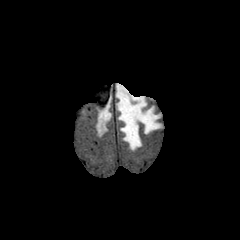
FLAIR MRI.
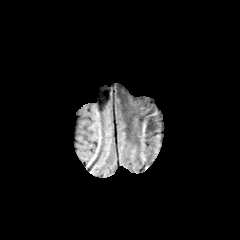
T1-weighted MR image of the same slice.
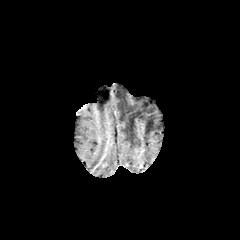
Post-contrast T1-weighted MRI.
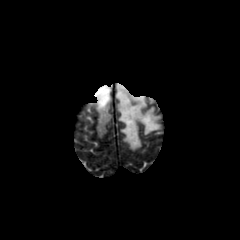
T2-weighted MRI of the same slice.
240x240 px; Brain
The edema appears at 115,83,161,151.